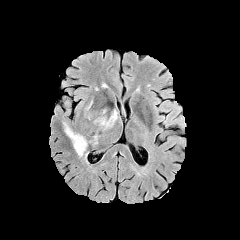
FLAIR MR.
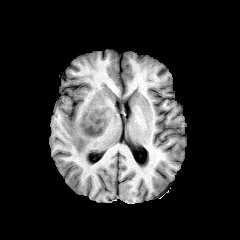
T1-weighted MRI of the same slice.
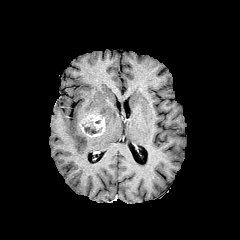
Post-contrast T1-weighted MRI.
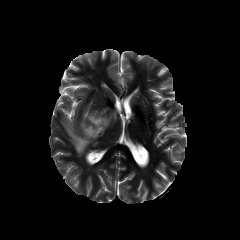
T2-weighted MRI.
<segmentation>
  <enhancing_tumor>{"x1": 79, "y1": 113, "x2": 105, "y2": 138}</enhancing_tumor>
  <edema>{"x1": 63, "y1": 121, "x2": 91, "y2": 157}, {"x1": 105, "y1": 109, "x2": 119, "y2": 128}</edema>
  <non-enhancing_tumor_core>{"x1": 90, "y1": 127, "x2": 101, "y2": 135}</non-enhancing_tumor_core>
</segmentation>